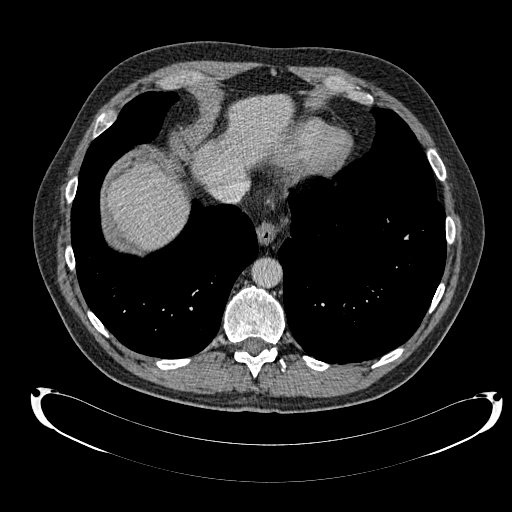
512x512 | Liver | CT scan slice
2 liver regions are located at (194,95,292,187), (107,163,188,247).